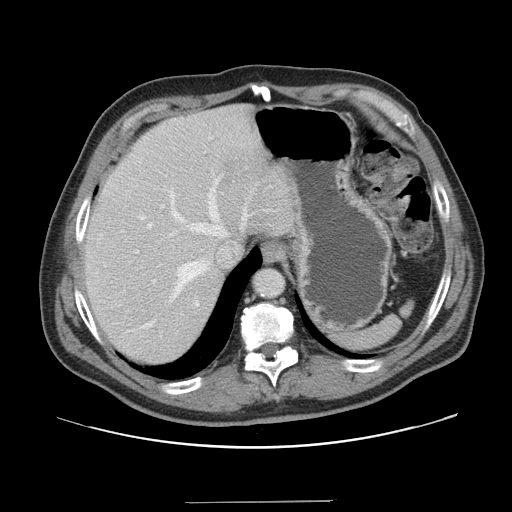 CT slice
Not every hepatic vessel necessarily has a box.
liver tumor: 221,163,235,184 | hepatic vessel: 243,209,247,220; 147,324,150,324; 161,205,164,207; 148,223,152,227; 140,216,144,219; 172,260,207,297; 170,191,173,205; 152,280,155,282; 187,187,226,236; 172,207,184,221; 135,250,138,252; 216,180,217,183